512x512 px | CT 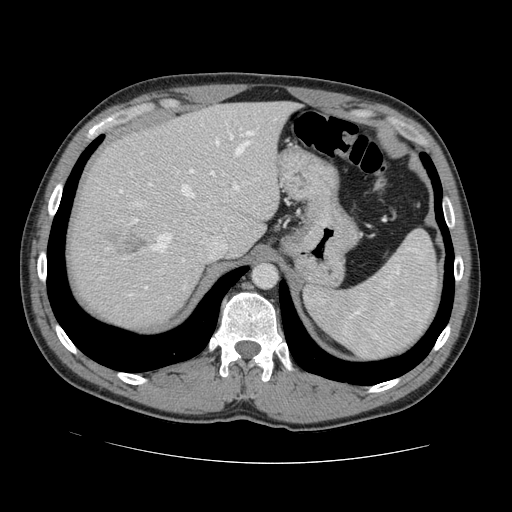 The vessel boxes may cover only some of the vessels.
Annotated regions:
- hepatic vessel (most prominent 15 of 24): left=235, top=131, right=252, bottom=155; left=124, top=223, right=127, bottom=226; left=128, top=218, right=137, bottom=223; left=226, top=123, right=229, bottom=133; left=233, top=181, right=238, bottom=190; left=181, top=185, right=193, bottom=197; left=189, top=169, right=192, bottom=172; left=132, top=202, right=145, bottom=207; left=229, top=134, right=232, bottom=138; left=215, top=139, right=218, bottom=144; left=239, top=128, right=241, bottom=130; left=119, top=190, right=122, bottom=192; left=128, top=294, right=132, bottom=295; left=149, top=233, right=170, bottom=251; left=210, top=171, right=213, bottom=174
- liver tumor: left=120, top=235, right=145, bottom=255